FLAIR MR image.
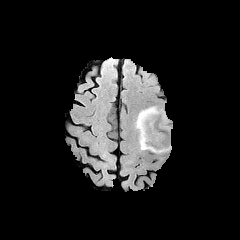
T1-weighted MRI.
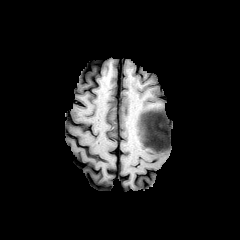
Post-contrast T1-weighted MRI.
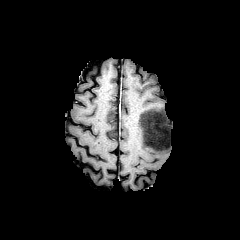
T2-weighted MR image.
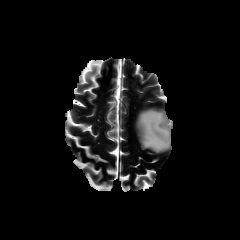
Non-enhancing tumor core: 139, 119, 145, 141.
Edema: 137, 108, 171, 152.